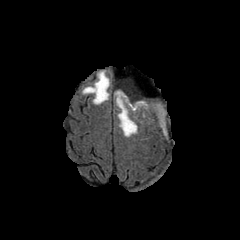
FLAIR magnetic resonance.
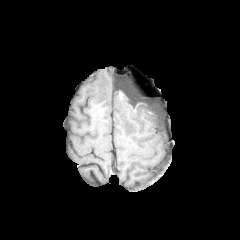
T1-weighted MR image of the same slice.
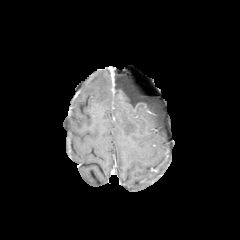
Post-contrast T1-weighted MR image of the same slice.
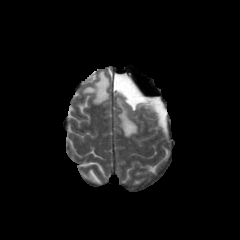
T2-weighted MR of the same slice.
Image size 240x240.
The non-enhancing tumor core is at region(126, 94, 163, 117). 2 edema regions are bounded by region(81, 70, 111, 104); region(114, 84, 165, 137).